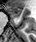 Magnetic resonance, 36x42 px
<segmentation>
  <anterior_hippocampus>[x1=7, y1=7, x2=21, y2=16]</anterior_hippocampus>
</segmentation>